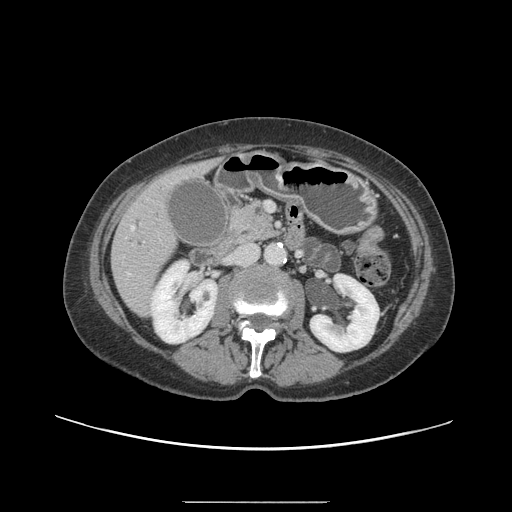

Abdomen. Image size 512x512. CT slice.

Pancreas at 229:201:277:241.